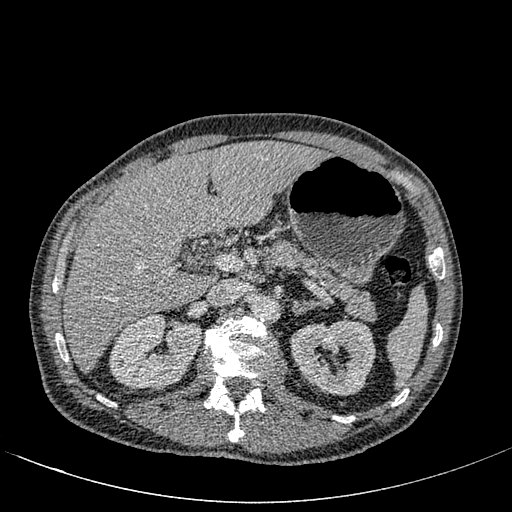
CT scan slice, Liver
Liver: <box>64,142,326,373</box>.
Kidney: <box>290,320,375,395</box>, <box>109,314,201,388</box>.